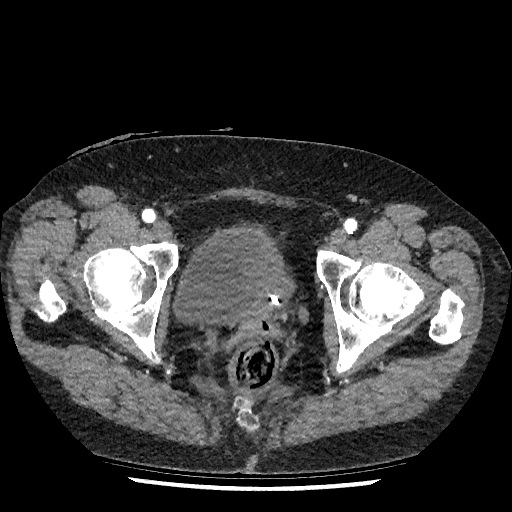
CT slice; Pelvis

Segmented structures:
• urinary bladder: {"x1": 172, "y1": 223, "x2": 295, "y2": 329}